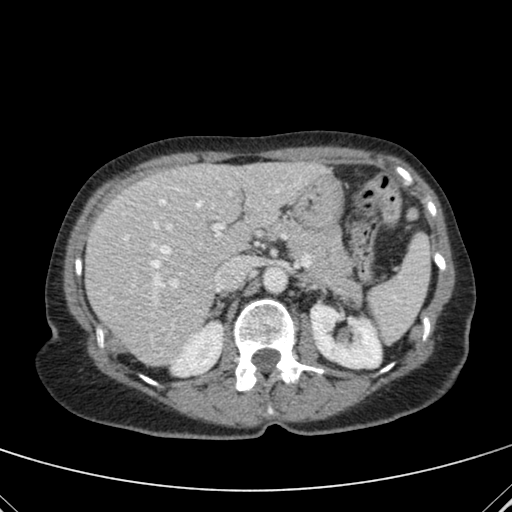
CT image

• liver: x1=85 y1=162 x2=328 y2=364
• kidney: x1=172 y1=323 x2=220 y2=374, x1=311 y1=306 x2=381 y2=365